Head; Field of view 240 mm wide, 1.00 mm slice spacing; 240x240 px
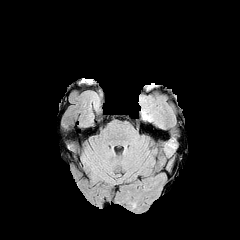
FLAIR MRI.
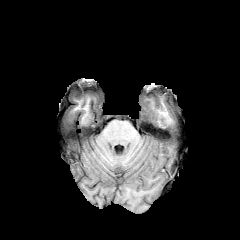
T1-weighted MR.
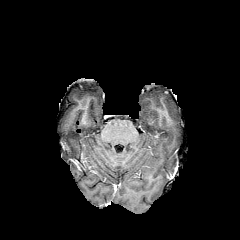
Same slice, post-contrast T1-weighted MR.
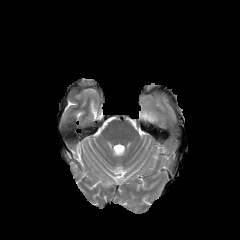
T2-weighted MR image.
<segmentation>
  <edema><bbox>141, 109, 153, 121</bbox></edema>
</segmentation>